Brain; Slice 59 of 155
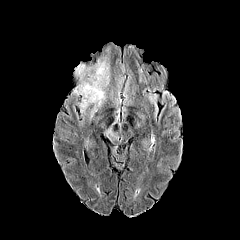
FLAIR MR image.
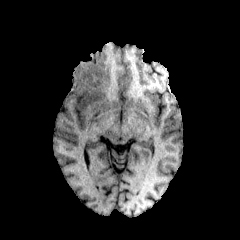
T1-weighted MR image.
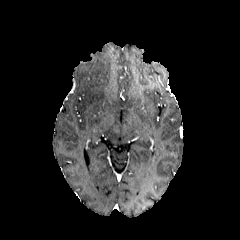
Post-contrast T1-weighted MR image.
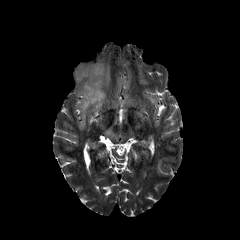
T2-weighted MRI.
Annotated regions:
• edema: (73, 64, 108, 118)